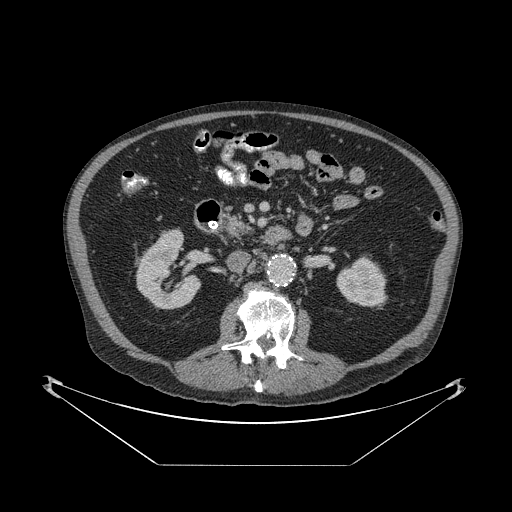 CT
Pancreas: bounding box [223,212,252,239].